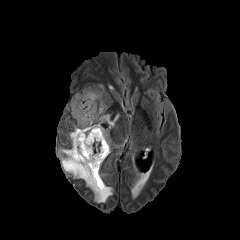
FLAIR MR.
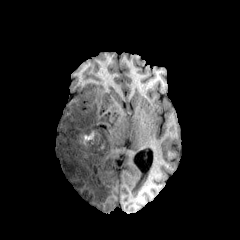
T1-weighted MRI.
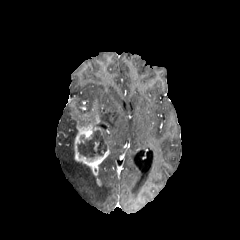
Post-contrast T1-weighted MRI.
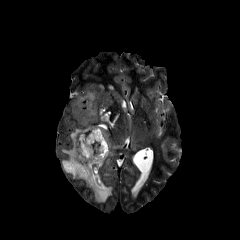
T2-weighted MR of the same slice.
Brain. 240x240 px.
3 non-enhancing tumor core regions are located at [75,94,83,111], [78,130,106,156], [83,101,90,113]. The enhancing tumor is located at [68,98,112,170]. 3 edema regions are located at [56,147,113,203], [82,90,119,130], [65,127,77,148].